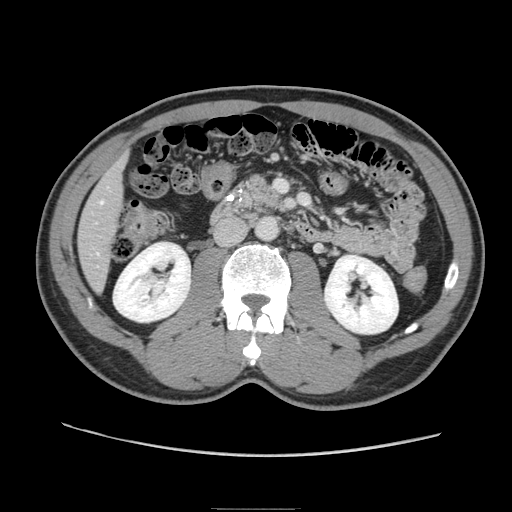 CT. <segmentation>
  <pancreas>x1=241, y1=173, x2=282, y2=210</pancreas>
</segmentation>